CT slice | Slice index 455

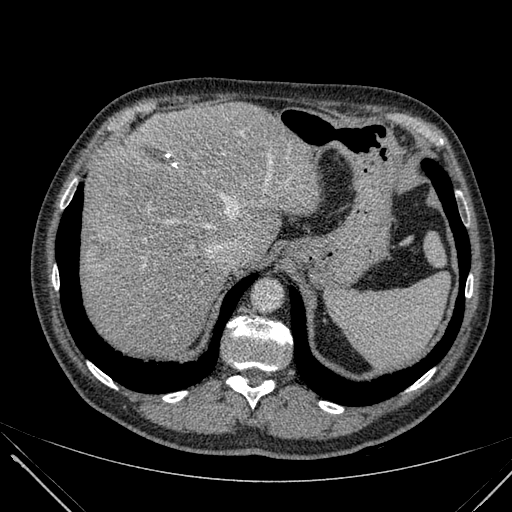 Hepatic lesion — [98,241,110,255], [144,147,175,164].
Liver — [81,103,320,356].